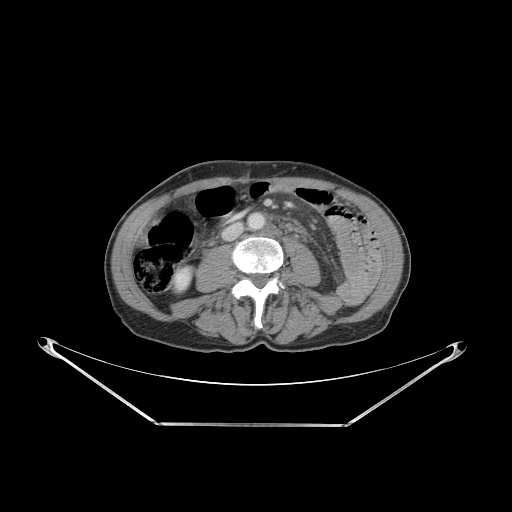
CT scan slice, Image size 512x512
<segmentation>
  <bone>232:237:283:327</bone>
  <kidney>175:268:190:289</kidney>
</segmentation>